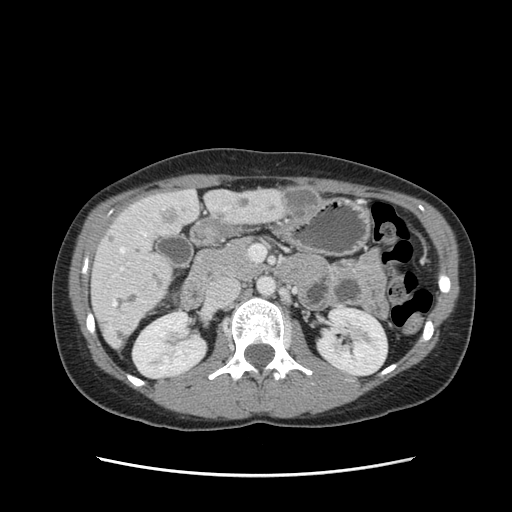 512x512; CT image
Segmented structures:
• pancreas: [x1=192, y1=238, x2=262, y2=281]